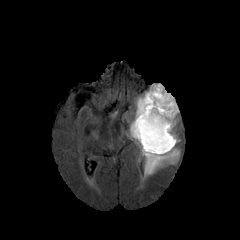
FLAIR MR image.
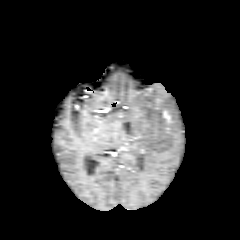
Same slice, T1-weighted MR.
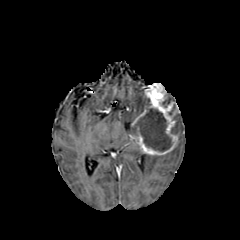
Post-contrast T1-weighted MR image.
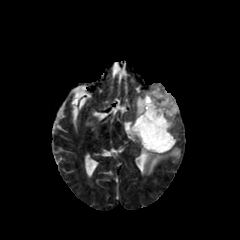
Same slice, T2-weighted MR.
Brain
{
  "enhancing_tumor": [
    {"x1": 131, "y1": 106, "x2": 147, "y2": 127},
    {"x1": 126, "y1": 83, "x2": 179, "y2": 155}
  ],
  "edema": [
    {"x1": 144, "y1": 148, "x2": 180, "y2": 177},
    {"x1": 134, "y1": 94, "x2": 144, "y2": 119}
  ],
  "non-enhancing_tumor_core": [
    {"x1": 127, "y1": 98, "x2": 172, "y2": 151}
  ]
}